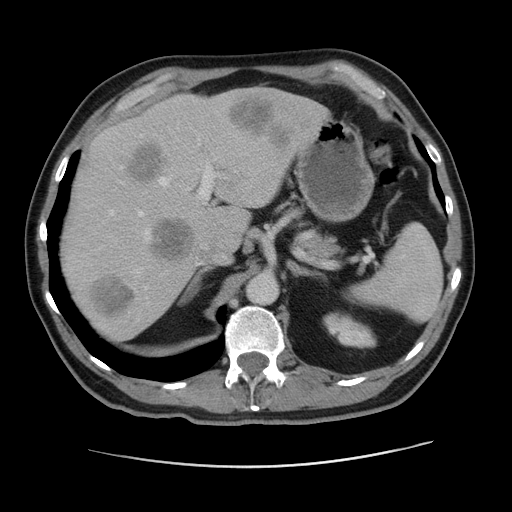 Computed tomography, 512x512 px
The liver is at [61, 87, 326, 337]. 6 liver lesion regions appear at [150, 220, 194, 260], [227, 172, 245, 188], [89, 275, 133, 318], [130, 145, 167, 183], [229, 97, 277, 136], [271, 127, 295, 149]. The kidney is bounded by [323, 312, 376, 348].